240x240. Slice index 74. Field of view 240 mm wide, 1.00 mm slice spacing.
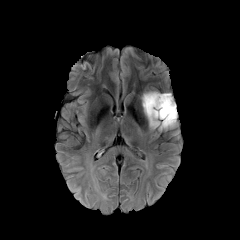
FLAIR MR image.
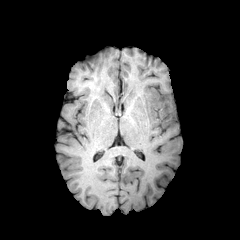
T1-weighted MR of the same slice.
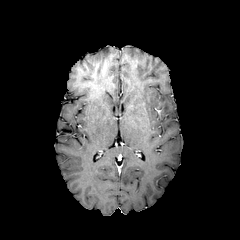
Post-contrast T1-weighted MR.
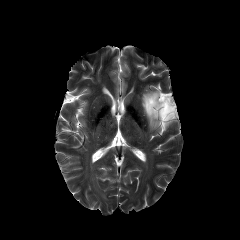
T2-weighted magnetic resonance.
The edema is at bbox(141, 91, 177, 131). The non-enhancing tumor core is bounded by bbox(151, 96, 175, 124).